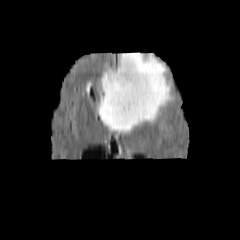
FLAIR MR image.
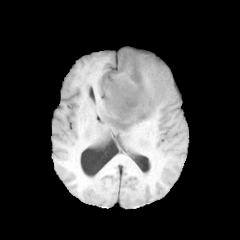
T1-weighted magnetic resonance.
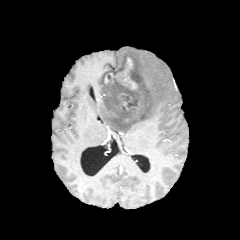
Post-contrast T1-weighted MR.
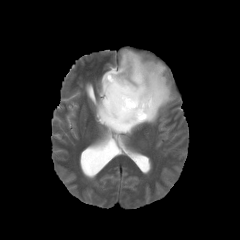
T2-weighted MR image.
Image size 240x240. Brain.
- enhancing tumor: <bbox>123, 76, 136, 89</bbox>, <bbox>122, 58, 133, 76</bbox>
- edema: <bbox>96, 49, 176, 133</bbox>
- non-enhancing tumor core: <bbox>104, 55, 151, 123</bbox>